512x512. Field of view 432x432 mm. CT.
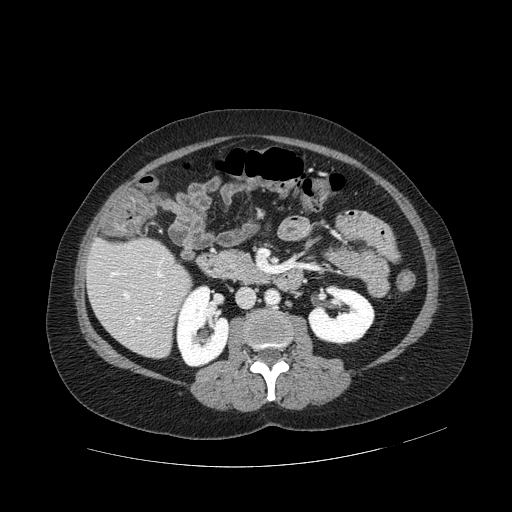

Pancreas: bounding box <bbox>224, 251, 268, 282</bbox>.